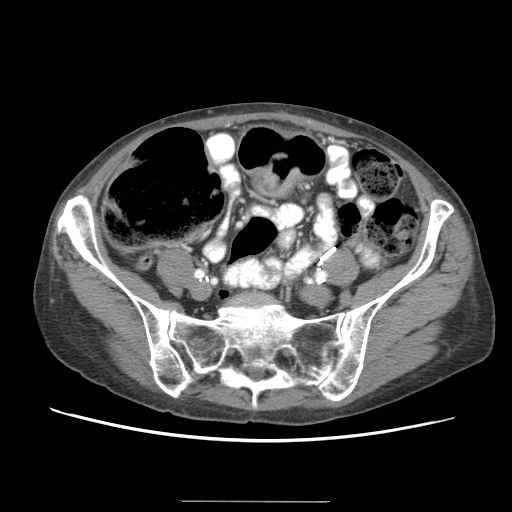
Computed tomography
colon tumor: (247,164,302,197)